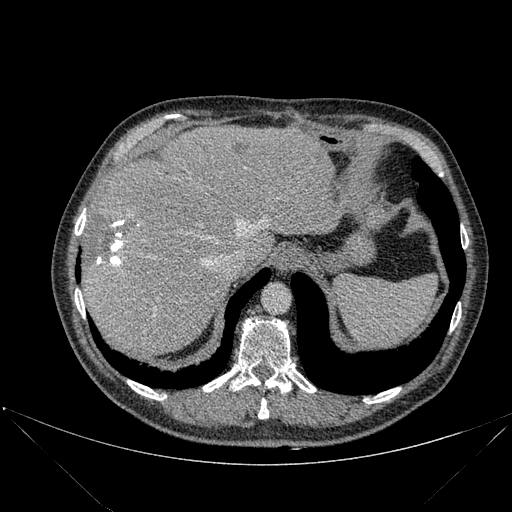

Computed tomography.

8 bone regions are located at {"x1": 75, "y1": 210, "x2": 85, "y2": 235}, {"x1": 127, "y1": 380, "x2": 164, "y2": 400}, {"x1": 258, "y1": 398, "x2": 268, "y2": 418}, {"x1": 461, "y1": 226, "x2": 468, "y2": 248}, {"x1": 450, "y1": 308, "x2": 461, "y2": 331}, {"x1": 75, "y1": 290, "x2": 85, "y2": 318}, {"x1": 203, "y1": 319, "x2": 315, "y2": 392}, {"x1": 363, "y1": 387, "x2": 400, "y2": 403}. 3 lung regions are located at {"x1": 291, "y1": 157, "x2": 465, "y2": 393}, {"x1": 75, "y1": 259, "x2": 80, "y2": 281}, {"x1": 89, "y1": 268, "x2": 270, "y2": 388}. The liver is bounded by {"x1": 81, "y1": 125, "x2": 341, "y2": 355}.